Image size 240x240. Field of view 240 mm wide, 1.00 mm slice spacing. Slice index 105.
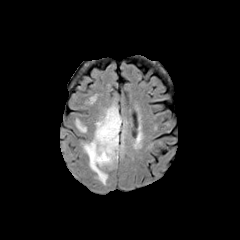
FLAIR MR image.
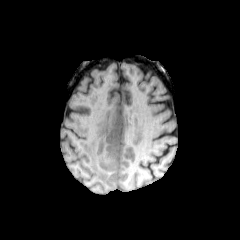
T1-weighted MR.
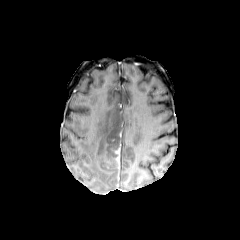
Post-contrast T1-weighted MR image.
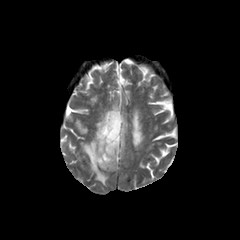
T2-weighted MRI.
The enhancing tumor is bounded by [x1=115, y1=147, x2=120, y2=169]. The edema is located at [x1=81, y1=103, x2=127, y2=185]. The non-enhancing tumor core appears at [x1=109, y1=141, x2=122, y2=167].